FLAIR MR.
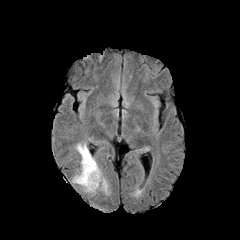
T1-weighted MR.
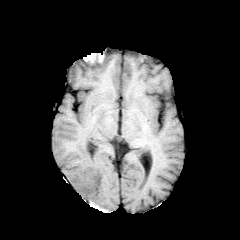
Post-contrast T1-weighted MRI.
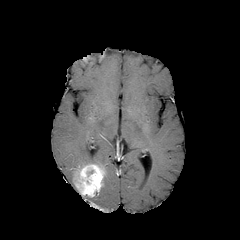
T2-weighted MR.
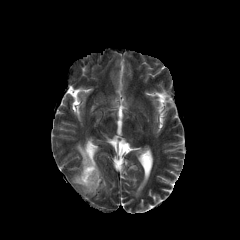
Head.
The enhancing tumor appears at (73,162,103,196). 2 edema regions are located at (76,143,96,168), (102,178,107,192).